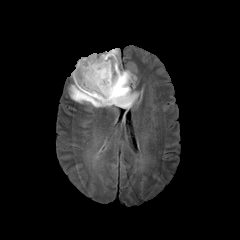
FLAIR MR image.
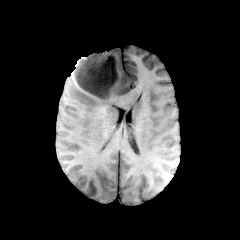
T1-weighted MR.
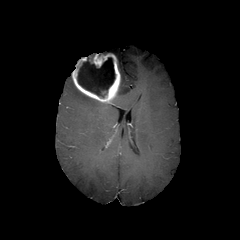
Post-contrast T1-weighted MR of the same slice.
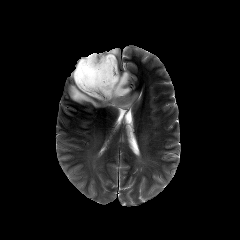
T2-weighted MR image of the same slice.
Head
Enhancing tumor — [72, 54, 120, 104].
Edema — [109, 48, 121, 64], [69, 84, 111, 107], [112, 67, 139, 112].
Non-enhancing tumor core — [77, 53, 115, 97].